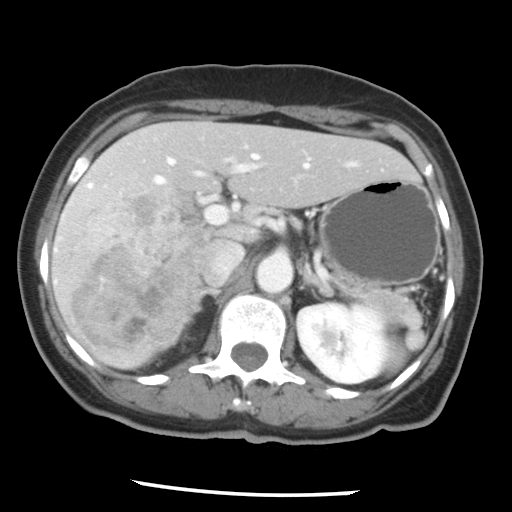
Liver, CT scan slice
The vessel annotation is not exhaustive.
The liver tumor is bounded by x1=71 y1=222 x2=205 y2=359. 11 hepatic vessel regions are located at x1=212 y1=245 x2=241 y2=278, x1=104 y1=185 x2=107 y2=188, x1=167 y1=157 x2=174 y2=164, x1=195 y1=171 x2=200 y2=175, x1=304 y1=162 x2=308 y2=167, x1=82 y1=181 x2=94 y2=204, x1=153 y1=175 x2=165 y2=185, x1=236 y1=165 x2=256 y2=170, x1=201 y1=199 x2=227 y2=223, x1=350 y1=162 x2=354 y2=164, x1=251 y1=153 x2=258 y2=158.